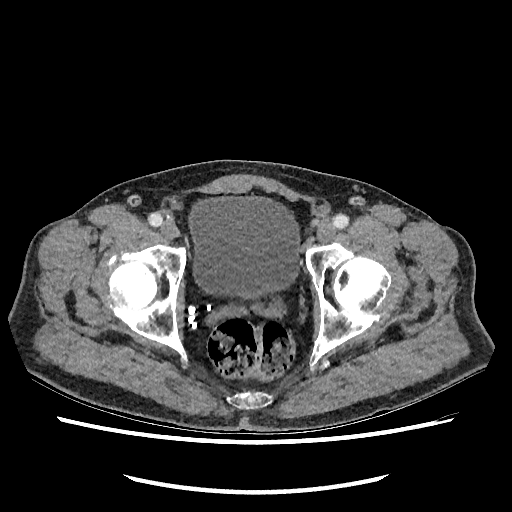

CT, 512x512, Lower abdomen

Urinary bladder = [188, 196, 300, 299].